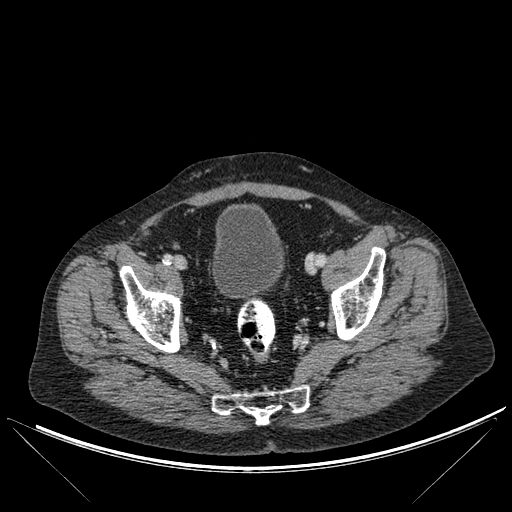

CT scan slice

bone: rect(120, 266, 180, 352); rect(212, 385, 309, 424); rect(331, 247, 385, 339) | urinary bladder: rect(212, 204, 284, 299)